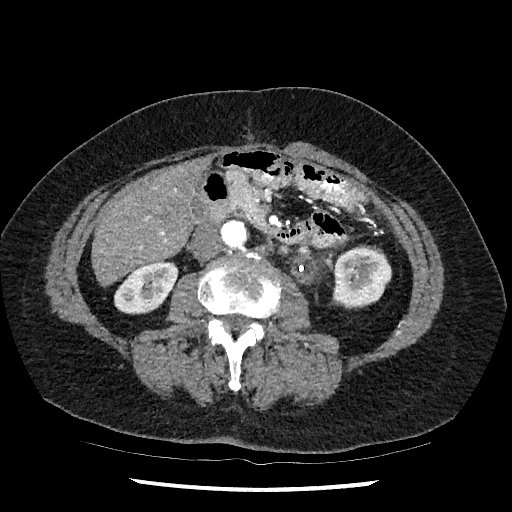

CT image
The liver is at 92, 159, 207, 285. 2 kidney regions are located at 334, 248, 390, 306; 114, 262, 177, 312.